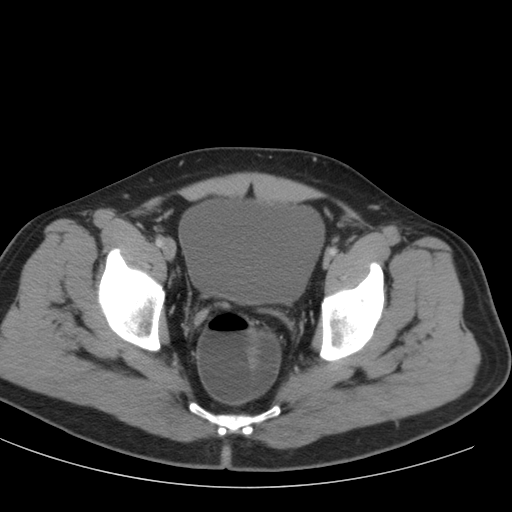

512x512; Pelvis; CT slice

Urinary bladder = (left=180, top=194, right=324, bottom=304).